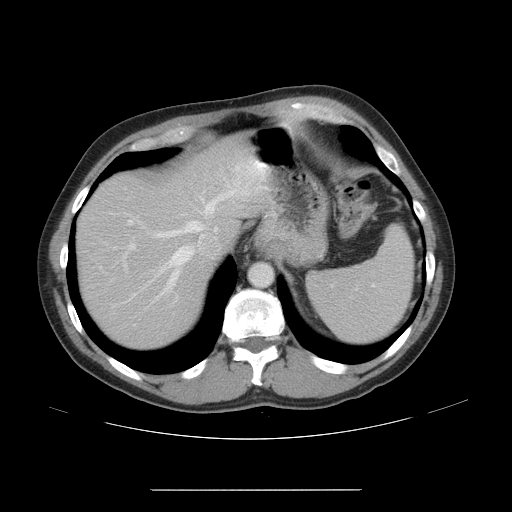 Abdomen. CT. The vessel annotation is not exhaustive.
Findings:
• hepatic vessel: <bbox>110, 279, 111, 280</bbox>, <bbox>214, 227, 217, 231</bbox>, <bbox>127, 220, 132, 224</bbox>, <bbox>143, 286, 146, 288</bbox>, <bbox>174, 296, 177, 302</bbox>, <bbox>149, 281, 151, 283</bbox>, <bbox>127, 243, 135, 249</bbox>, <bbox>196, 159, 263, 216</bbox>, <bbox>156, 221, 203, 237</bbox>, <bbox>152, 246, 193, 302</bbox>, <bbox>152, 278, 154, 280</bbox>